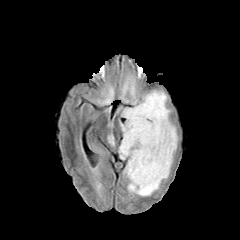
FLAIR MRI.
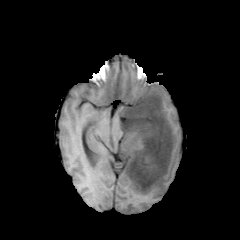
Same slice, T1-weighted magnetic resonance.
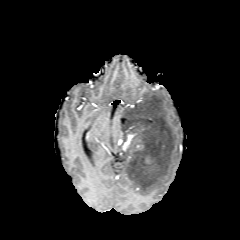
Same slice, post-contrast T1-weighted MR image.
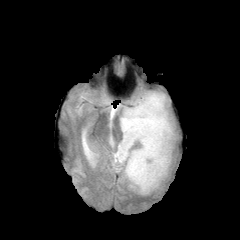
T2-weighted MRI.
Head
Segmented structures:
• edema: (122, 158, 142, 195), (131, 91, 152, 104), (145, 89, 177, 195), (130, 136, 142, 151)
• enhancing tumor: (120, 133, 134, 150)
• non-enhancing tumor core: (119, 93, 172, 195)